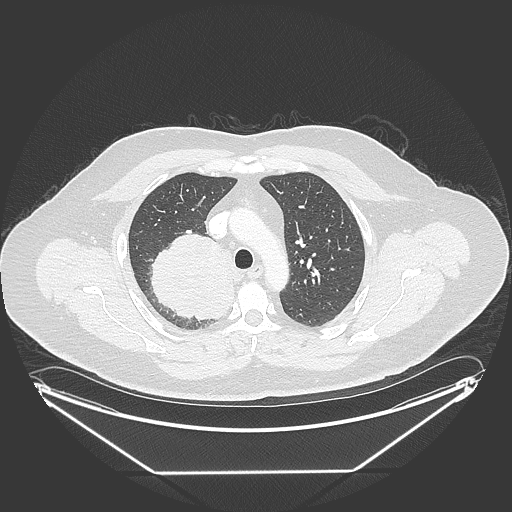
Thorax; CT image

Findings:
* lung tumor: x1=148, y1=230, x2=233, y2=323